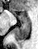 Hippocampus. MRI slice. Posterior hippocampus: box=[15, 21, 31, 41].
Anterior hippocampus: box=[15, 14, 16, 15]; box=[18, 12, 29, 20].